Slice index 90 | Head | 240x240 px
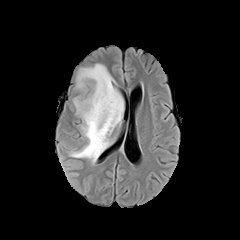
FLAIR MR.
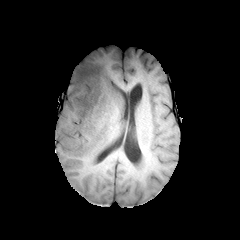
T1-weighted magnetic resonance.
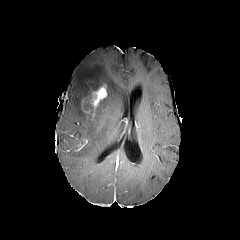
Post-contrast T1-weighted MR of the same slice.
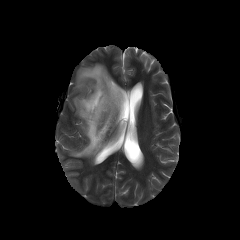
T2-weighted MR.
<segmentation>
  <non-enhancing_tumor_core>80,86,99,115; 92,68,99,77</non-enhancing_tumor_core>
  <edema>69,64,124,164</edema>
  <enhancing_tumor>89,84,106,107</enhancing_tumor>
</segmentation>